240x240 px. Brain. Slice index 84. Field of view 240x240 mm.
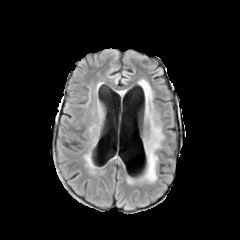
FLAIR MR image.
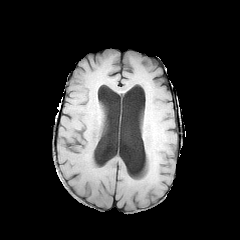
T1-weighted magnetic resonance.
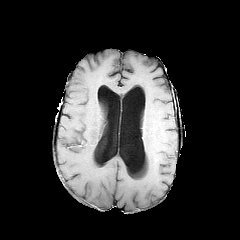
Same slice, post-contrast T1-weighted MRI.
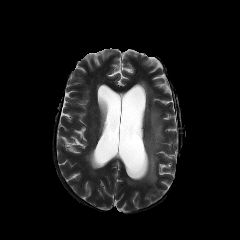
T2-weighted MR of the same slice.
Edema: bounding box (left=142, top=140, right=157, bottom=181), (left=153, top=127, right=160, bottom=139), (left=139, top=80, right=152, bottom=115).